FLAIR MR.
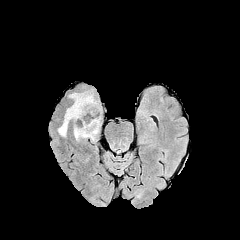
T1-weighted MR image.
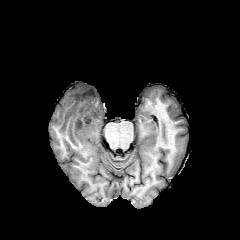
Post-contrast T1-weighted MR.
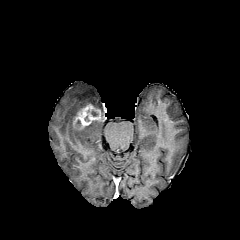
T2-weighted magnetic resonance.
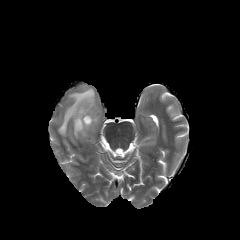
Brain.
* enhancing tumor: [74, 104, 101, 127]
* edema: [58, 89, 96, 136], [74, 120, 99, 141]